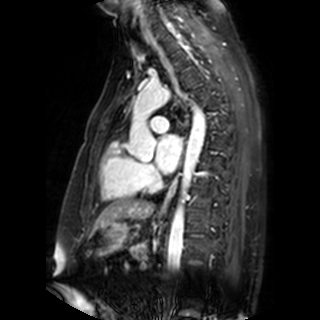
MRI slice. Image size 320x320.
left_atrium:
  - bbox(155, 135, 181, 172)